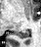
MR image. Medial temporal lobe. 41x47.
Posterior hippocampus: bounding box rect(15, 30, 29, 38).